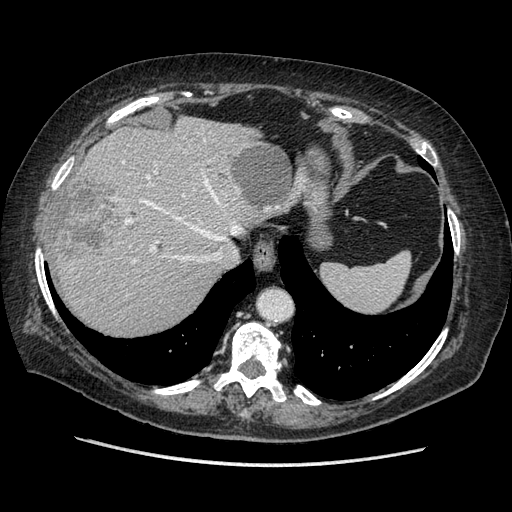
Liver; Image size 512x512; CT slice

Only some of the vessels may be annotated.
Liver tumor: 52, 179, 127, 252.
Hepatic vessel: 132, 259, 136, 261; 232, 224, 239, 233; 155, 171, 156, 172; 182, 252, 220, 260; 195, 228, 222, 237; 126, 219, 131, 223; 138, 198, 159, 208; 151, 244, 155, 251; 204, 179, 216, 200; 148, 177, 149, 180.